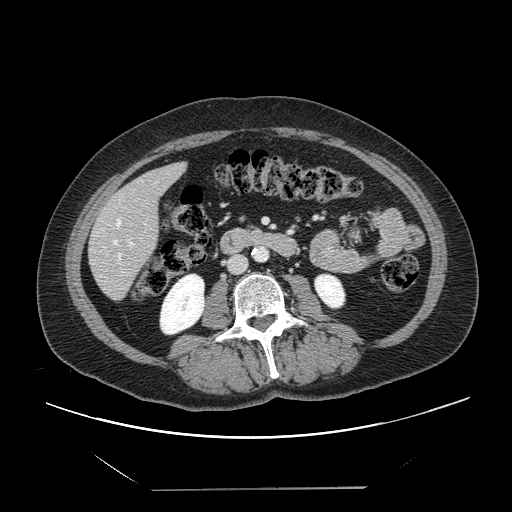

CT, 512x512 px
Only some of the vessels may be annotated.
Hepatic vessel: box(127, 239, 133, 246); box(112, 239, 118, 245); box(119, 200, 120, 202); box(117, 253, 121, 262); box(115, 217, 121, 228).